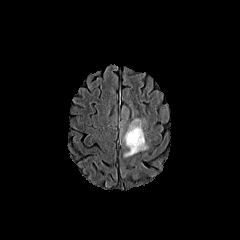
FLAIR MR image.
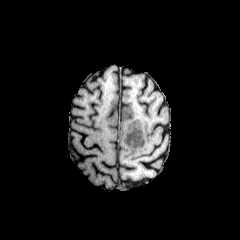
T1-weighted MR of the same slice.
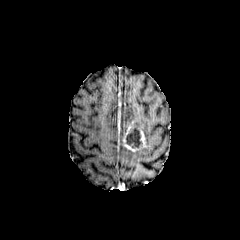
Post-contrast T1-weighted magnetic resonance of the same slice.
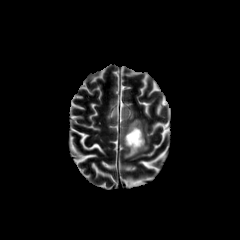
T2-weighted MR image.
Brain
<segmentation>
  <enhancing_tumor>122, 120, 147, 151</enhancing_tumor>
  <non-enhancing_tumor_core>125, 121, 142, 148</non-enhancing_tumor_core>
</segmentation>